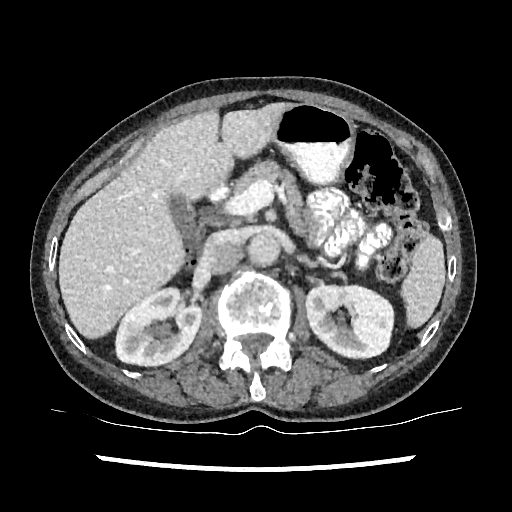

Liver, Computed tomography
kidney: left=306, top=286, right=392, bottom=356; left=116, top=290, right=200, bottom=365 | liver: left=61, top=103, right=295, bottom=338